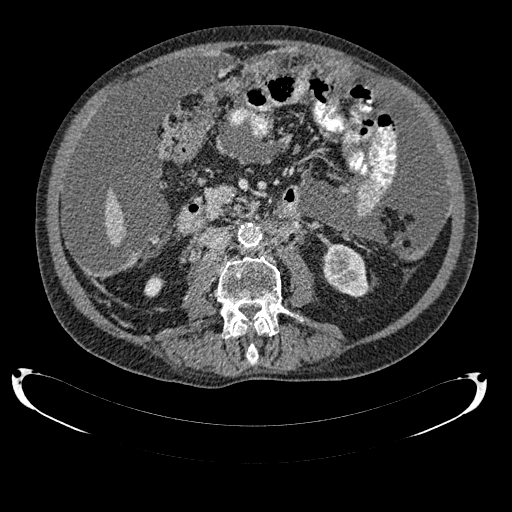
512x512, Computed tomography
The liver is at box=[104, 190, 124, 244]. 2 kidney regions appear at box=[323, 244, 367, 296]; box=[145, 277, 161, 296].